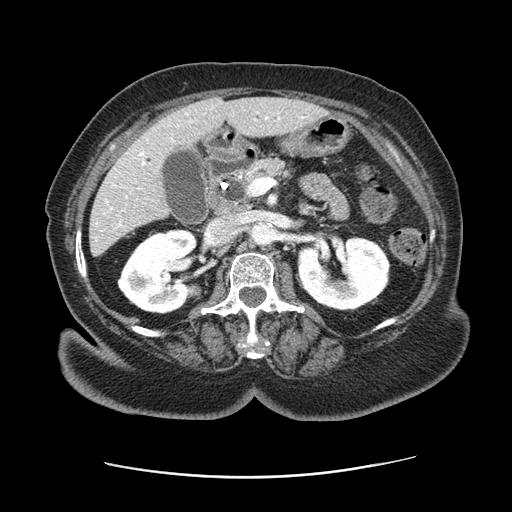
Image size 512x512; CT image
Segmented structures:
- pancreas: [243,158,295,183]